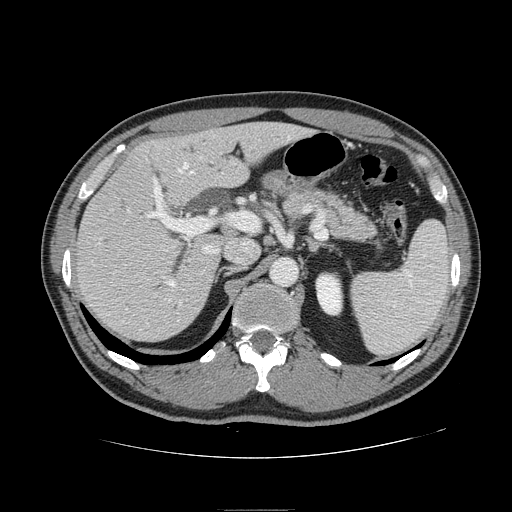

Computed tomography
{"pancreas": ["<bbox>283, 189, 376, 242</bbox>"]}